Head. Field of view 240 mm wide, 1.00 mm slice spacing.
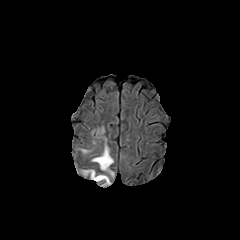
FLAIR magnetic resonance.
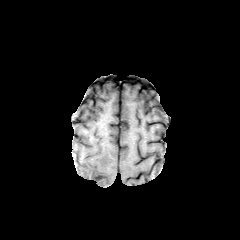
T1-weighted magnetic resonance of the same slice.
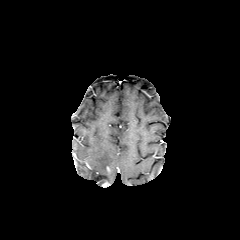
Post-contrast T1-weighted magnetic resonance of the same slice.
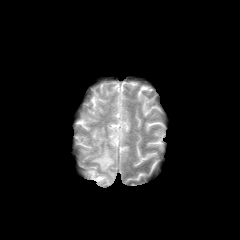
T2-weighted MR image of the same slice.
The edema is bounded by <box>84,146,114,185</box>.